Slice 11 of 35 | Field of view 35 mm wide, 1.00 mm slice spacing | MR | Medial temporal lobe
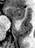
Anterior hippocampus = [7, 6, 25, 19].